FLAIR MRI.
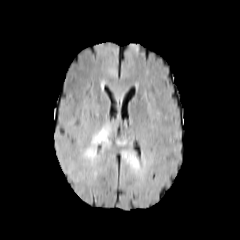
T1-weighted MR image.
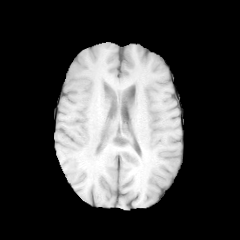
Post-contrast T1-weighted MR image.
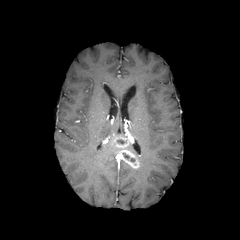
T2-weighted MR image.
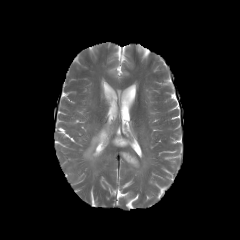
240x240, Brain
enhancing tumor: region(113, 136, 140, 168) | edema: region(83, 123, 110, 161) | non-enhancing tumor core: region(122, 152, 135, 162)